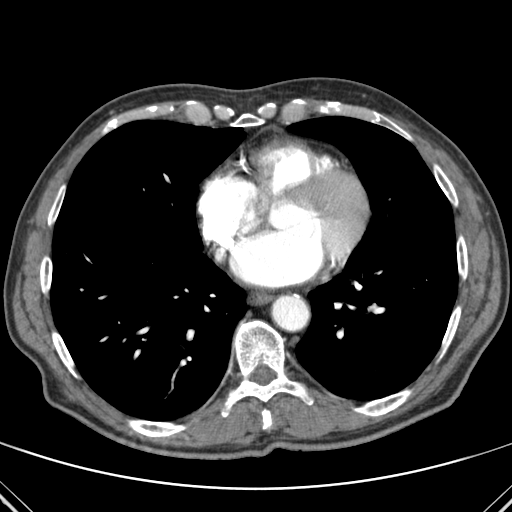 Computed tomography | Image size 512x512
Annotated regions:
- bone: region(40, 256, 51, 292); region(218, 320, 312, 416); region(147, 106, 157, 112); region(262, 409, 271, 428); region(52, 332, 76, 376); region(103, 119, 117, 131); region(457, 236, 467, 278); region(48, 186, 64, 224); region(365, 112, 411, 139); region(442, 306, 460, 353); region(434, 165, 457, 205); region(354, 390, 411, 416); region(129, 420, 185, 436); region(321, 102, 342, 112); region(231, 113, 263, 126)
- lung: region(50, 120, 246, 420); region(287, 116, 457, 399)